FLAIR MR.
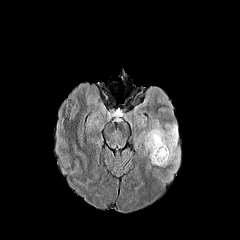
T1-weighted MRI.
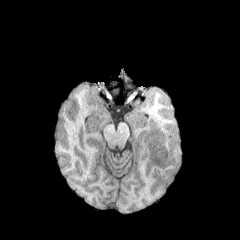
Post-contrast T1-weighted magnetic resonance.
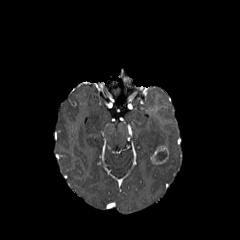
T2-weighted MRI.
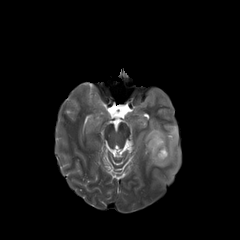
Segmented structures:
• edema: bbox=[142, 119, 180, 167]
• enhancing tumor: bbox=[150, 145, 169, 164]
• non-enhancing tumor core: bbox=[156, 151, 168, 162]